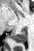

Hippocampus; MR

posterior_hippocampus:
  - rect(12, 28, 26, 42)